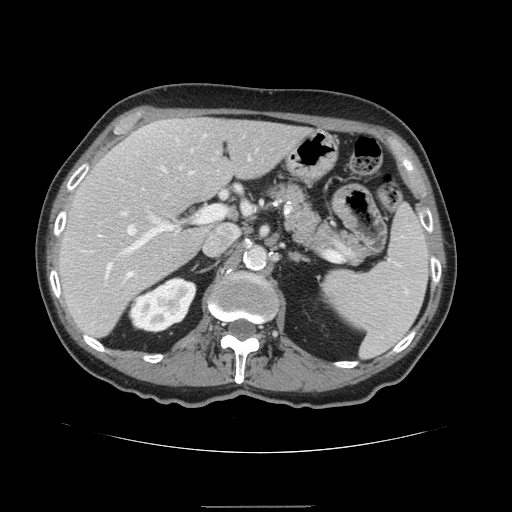
Liver; Computed tomography
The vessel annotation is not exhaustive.
hepatic vessel: (left=128, top=225, right=135, bottom=233), (left=127, top=272, right=133, bottom=276), (left=107, top=263, right=111, bottom=275), (left=126, top=222, right=174, bottom=251), (left=248, top=156, right=250, bottom=158), (left=205, top=225, right=235, bottom=254), (left=123, top=212, right=126, bottom=213), (left=190, top=171, right=192, bottom=172), (left=162, top=167, right=165, bottom=169), (left=197, top=206, right=225, bottom=222)